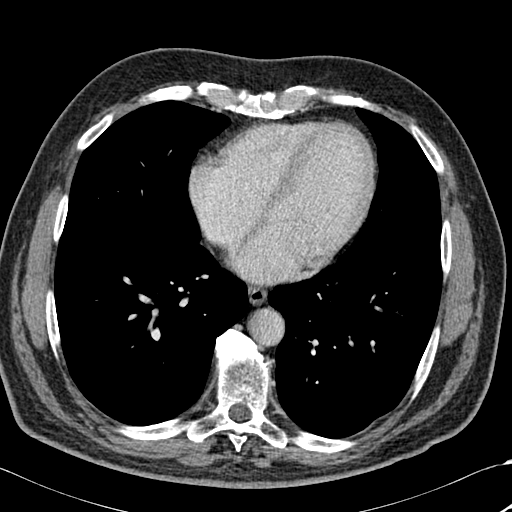
Image size 512x512 | Computed tomography | Chest
2 lung regions are located at [268, 108, 442, 438], [54, 100, 249, 425]. 10 bone regions appear at [441, 221, 451, 272], [54, 197, 67, 240], [330, 96, 369, 107], [294, 433, 352, 452], [46, 293, 59, 348], [78, 115, 111, 149], [121, 330, 288, 450], [147, 83, 320, 118], [415, 330, 438, 390], [412, 127, 442, 171].